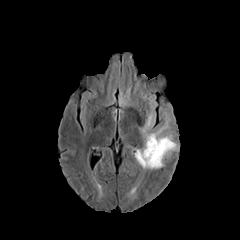
FLAIR MRI.
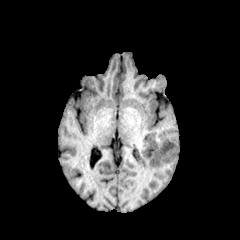
T1-weighted MR image of the same slice.
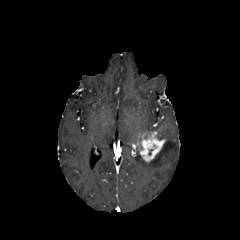
Post-contrast T1-weighted MR image of the same slice.
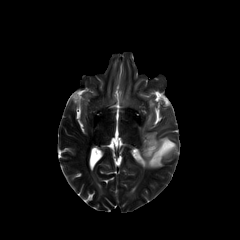
Same slice, T2-weighted MR image.
240x240 px; Brain
Edema = 135,135,174,168.
Enhancing tumor = 138,131,164,162.